Computed tomography | Slice 19/537 | 512x512

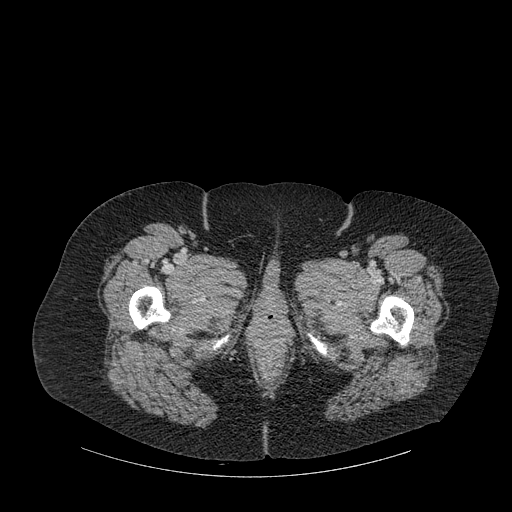

4 bone regions are located at [213,335,228,348], [370,296,413,344], [308,334,326,354], [129,286,170,328].